Computed tomography; Abdomen; Image size 512x512 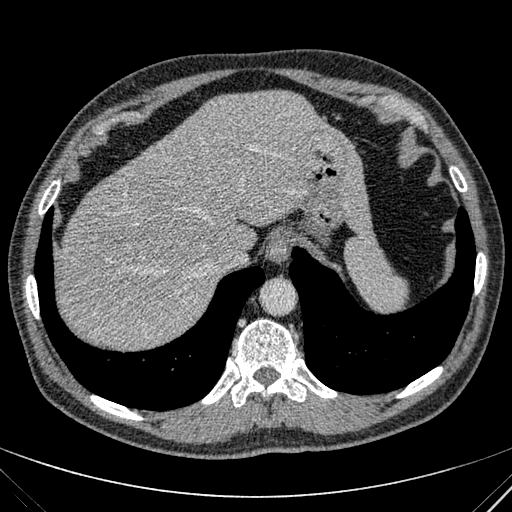 The liver is at box(55, 91, 372, 348).